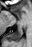 MRI slice | Medial temporal lobe
{"posterior_hippocampus": ["[8, 29, 22, 41]"]}